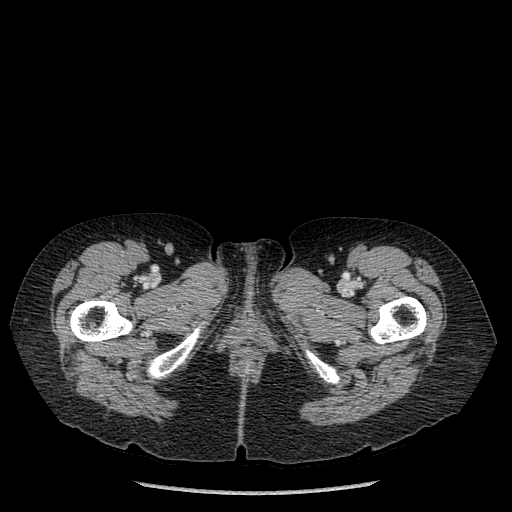 CT image, 512x512 px

Bone: bbox=[68, 299, 132, 343]; bbox=[370, 296, 426, 343]; bbox=[306, 349, 339, 383]; bbox=[147, 321, 205, 378].